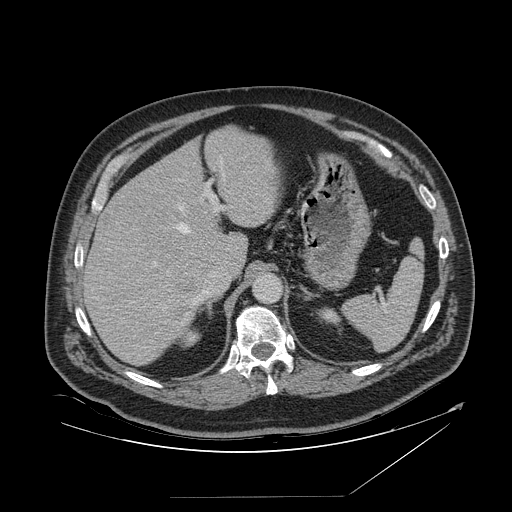

CT image | Abdomen
spleen:
  - l=343, t=239, r=424, b=350